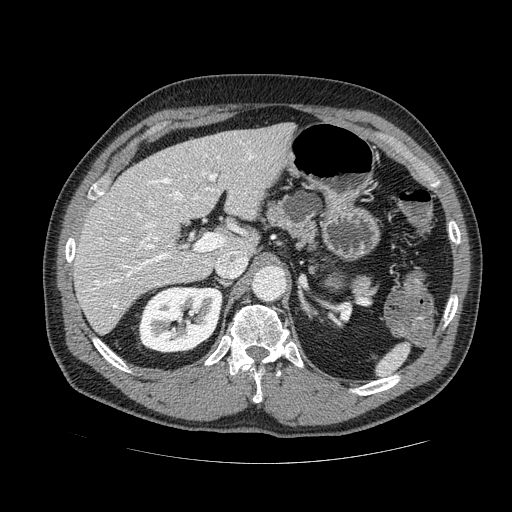

Image size 512x512. Computed tomography. Segmented structures:
- pancreas: region(259, 189, 374, 297)
- pancreatic tumor: region(281, 192, 321, 225)